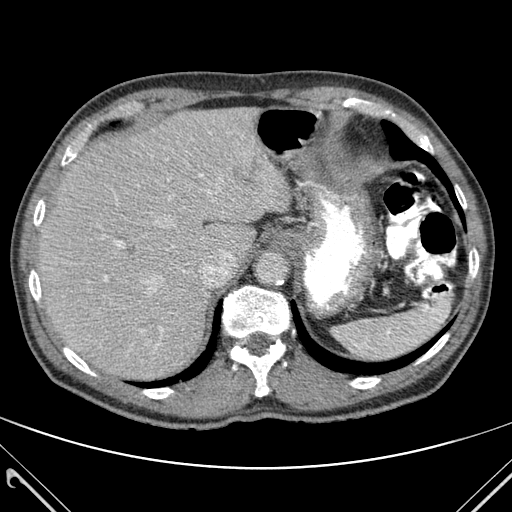

512x512, CT slice
focal liver lesion: left=233, top=167, right=253, bottom=187 | liver: left=39, top=107, right=288, bottom=380 | lung: left=143, top=307, right=220, bottom=387; left=292, top=303, right=443, bottom=374; left=381, top=120, right=461, bottom=217 | bone: left=231, top=339, right=284, bottom=396; left=418, top=334, right=448, bottom=362; left=351, top=378, right=379, bottom=388; left=144, top=388, right=172, bottom=398; left=62, top=147, right=75, bottom=164; left=223, top=286, right=288, bottom=337; left=414, top=132, right=432, bottom=151; left=64, top=348, right=95, bottom=375; left=455, top=185, right=466, bottom=208; left=34, top=200, right=44, bottom=225; left=29, top=270, right=40, bottom=300; left=469, top=249, right=478, bottom=276